Image size 512x512; CT 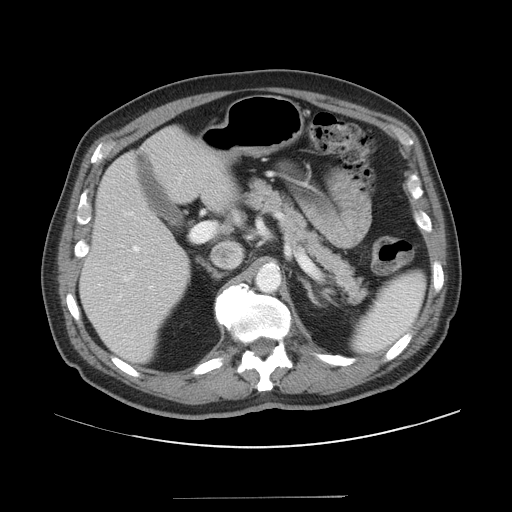 The pancreas is at (left=243, top=178, right=366, bottom=303).